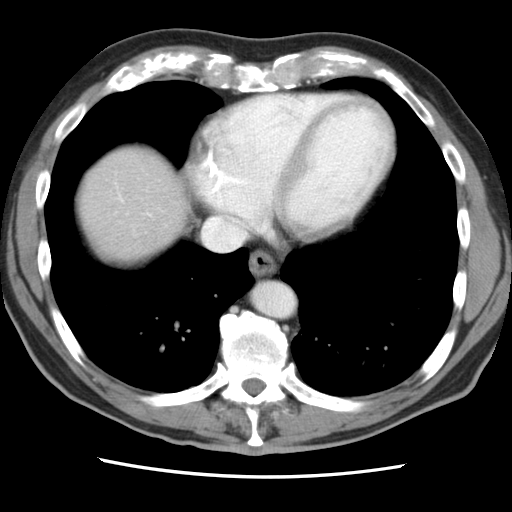
Computed tomography
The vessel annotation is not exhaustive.
The hepatic vessel lies within <bbox>119, 196, 121, 198</bbox>.